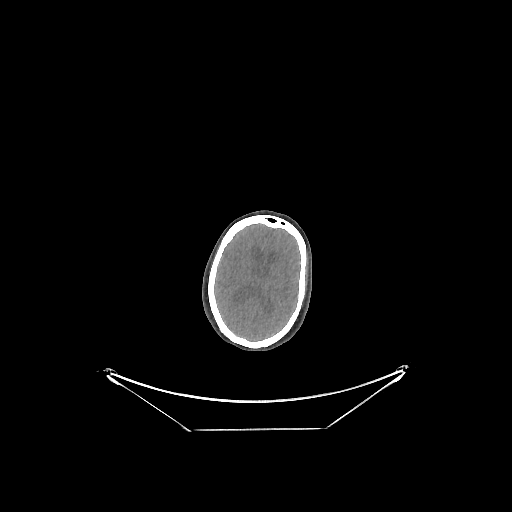
512x512. Head. CT image. Brain = [x1=214, y1=223, x2=300, y2=341].